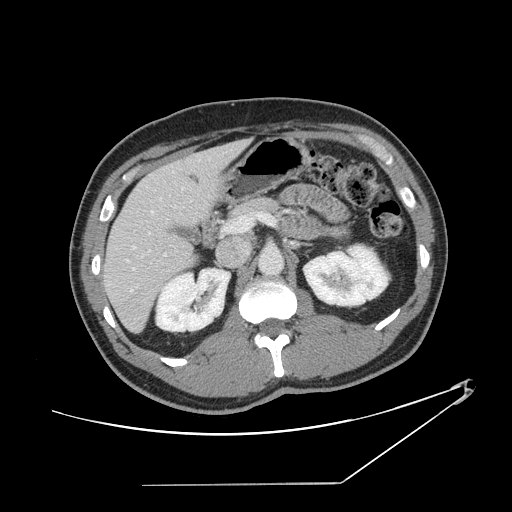 Liver. Image size 512x512. CT. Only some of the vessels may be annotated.
<segmentation>
  <hepatic_vessel>141:255:143:256, 160:198:161:200, 126:259:129:261, 131:289:132:290, 132:247:135:248, 163:253:166:255</hepatic_vessel>
</segmentation>